Head
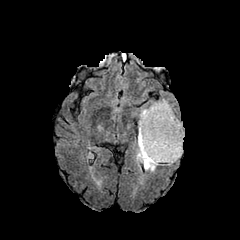
FLAIR MR image.
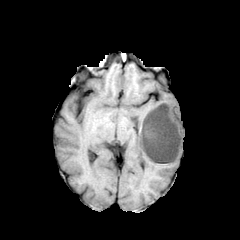
T1-weighted MRI.
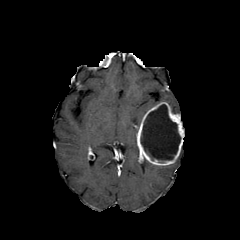
Post-contrast T1-weighted MR of the same slice.
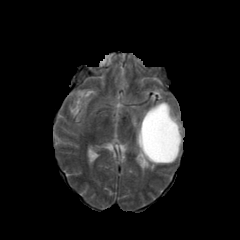
Same slice, T2-weighted MRI.
<segmentation>
  <edema>bbox=[132, 102, 156, 122]; bbox=[142, 159, 158, 172]</edema>
  <enhancing_tumor>bbox=[136, 101, 184, 165]</enhancing_tumor>
  <non-enhancing_tumor_core>bbox=[141, 104, 179, 159]</non-enhancing_tumor_core>
</segmentation>